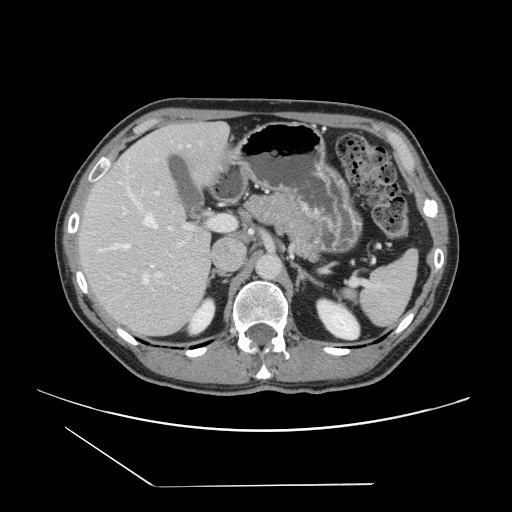
CT slice, Abdomen, 512x512 px

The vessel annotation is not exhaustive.
14 hepatic vessel regions are located at 179 145 181 147, 110 244 113 246, 155 158 157 159, 128 191 129 193, 143 282 145 284, 146 212 150 215, 127 164 127 168, 122 274 124 276, 183 225 184 227, 106 248 108 249, 127 187 128 190, 125 209 127 212, 100 249 104 251, 153 218 156 222.